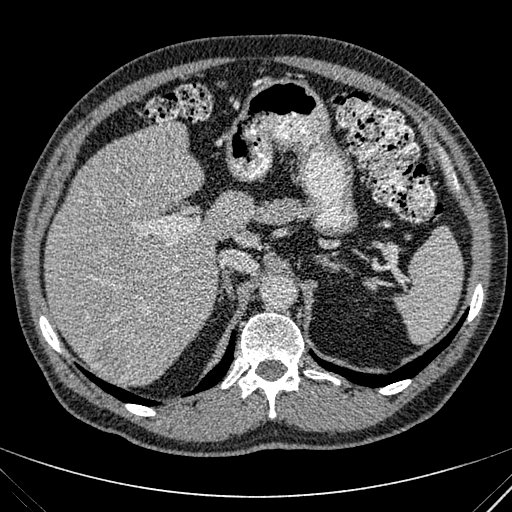

CT scan slice.

Liver = <bbox>47, 122, 252, 384</bbox>.
Hepatic lesion = <bbox>94, 334, 127, 378</bbox>.